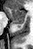

MR; Image size 33x49
Posterior hippocampus — (18,25,20,27), (13,22,23,23).
Anterior hippocampus — (5,7,25,21).